240x240 px
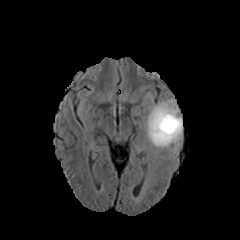
FLAIR MR image.
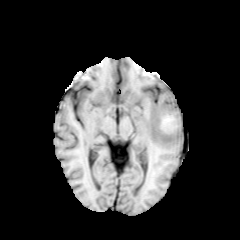
T1-weighted magnetic resonance.
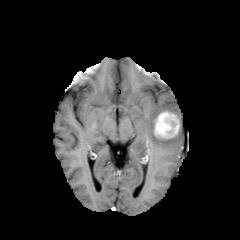
Post-contrast T1-weighted MR.
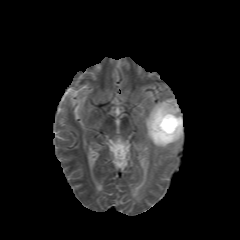
T2-weighted MR.
The enhancing tumor is located at (x1=160, y1=114, x2=177, y2=131). The edema is located at (x1=140, y1=96, x2=182, y2=153). The non-enhancing tumor core is located at (x1=156, y1=112, x2=175, y2=135).